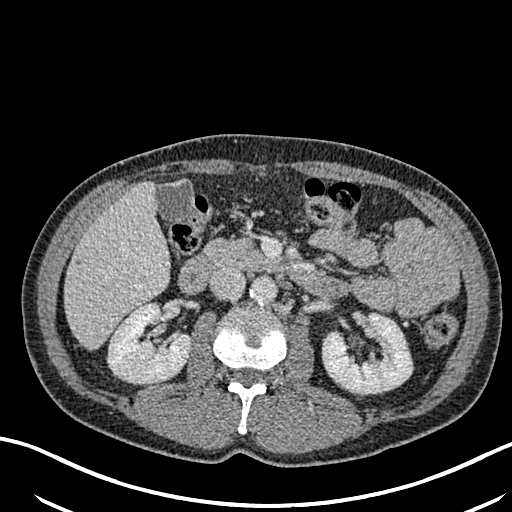
CT image
{
  "liver": [
    "box=[65, 182, 169, 348]"
  ],
  "kidney": [
    "box=[323, 313, 411, 393]",
    "box=[108, 304, 189, 383]"
  ]
}